Abdomen. CT. 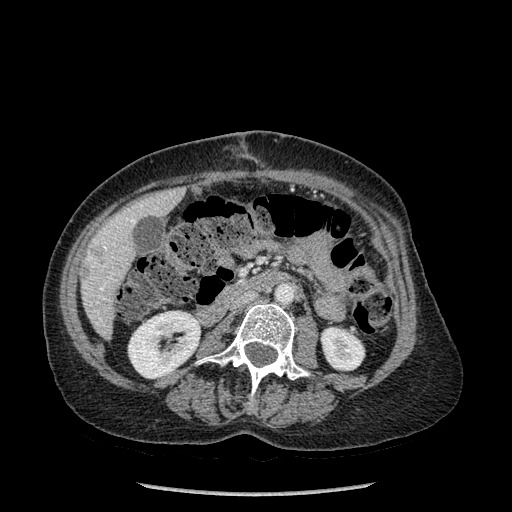 Segmented structures:
- liver: (x1=79, y1=187, x2=184, y2=340)
- bone: (x1=197, y1=301, x2=309, y2=409)
- kidney: (x1=128, y1=311, x2=200, y2=378), (x1=321, y1=328, x2=364, y2=370)
- focal liver lesion: (x1=91, y1=246, x2=104, y2=257)